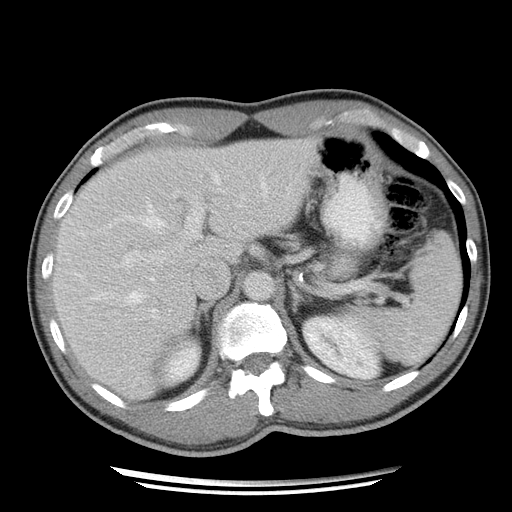 512x512 px; CT scan slice; Abdomen
The pancreas is located at (284,234,302,250).